240x240 px, Slice 125 of 155
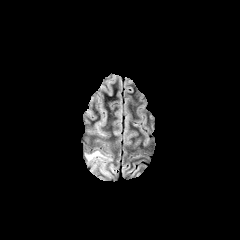
FLAIR magnetic resonance.
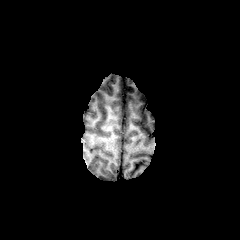
T1-weighted MR of the same slice.
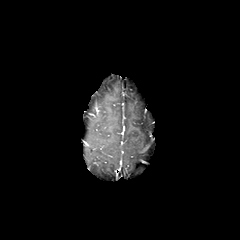
Post-contrast T1-weighted MRI.
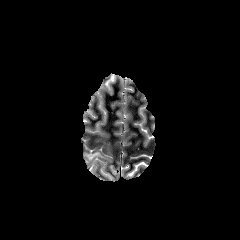
T2-weighted magnetic resonance.
edema: x1=86 y1=151 x2=109 y2=169